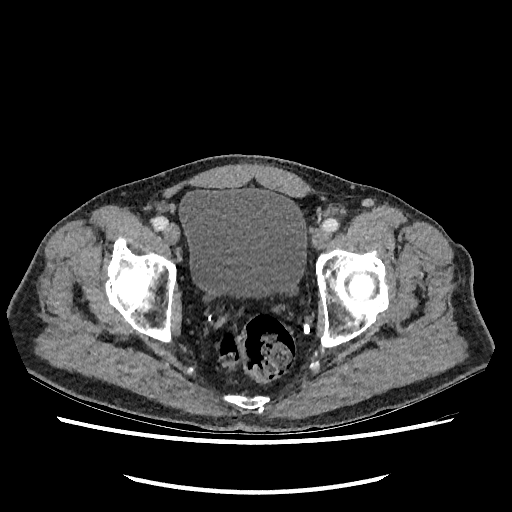

CT slice; Lower abdomen
The urinary bladder is at box(179, 188, 306, 296).